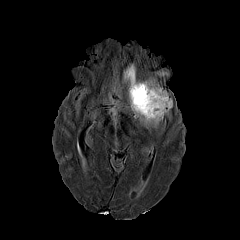
FLAIR MR image.
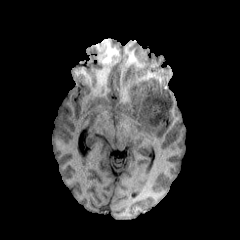
T1-weighted magnetic resonance.
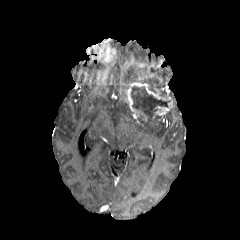
Same slice, post-contrast T1-weighted MR image.
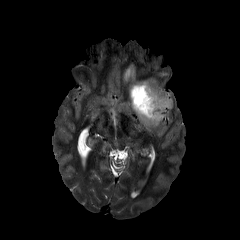
Same slice, T2-weighted MRI.
2 enhancing tumor regions are bounded by x1=126, y1=82, x2=160, y2=112; x1=137, y1=97, x2=172, y2=125. 3 edema regions appear at x1=122, y1=61, x2=136, y2=84; x1=141, y1=77, x2=162, y2=90; x1=139, y1=118, x2=158, y2=129. The non-enhancing tumor core is located at x1=130, y1=86, x2=170, y2=118.